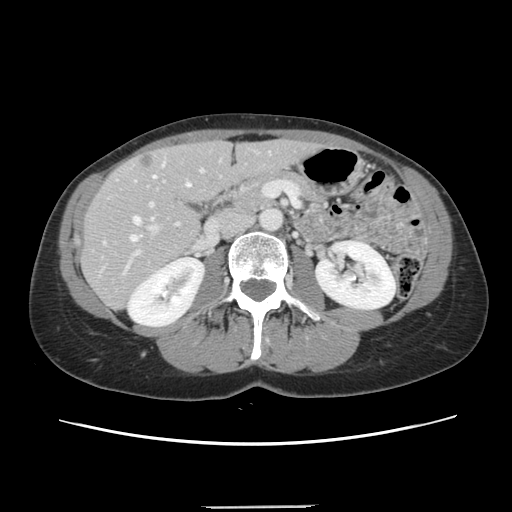 CT slice

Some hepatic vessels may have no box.
liver tumor: box=[140, 153, 151, 166] | hepatic vessel: box=[124, 262, 129, 271]; box=[133, 216, 140, 223]; box=[153, 175, 155, 177]; box=[176, 223, 178, 224]; box=[149, 226, 157, 231]; box=[134, 251, 139, 254]; box=[131, 235, 140, 240]; box=[162, 162, 163, 166]; box=[151, 218, 152, 219]; box=[133, 179, 135, 181]; box=[200, 169, 203, 171]; box=[149, 203, 152, 205]; box=[103, 242, 105, 243]; box=[186, 183, 189, 185]